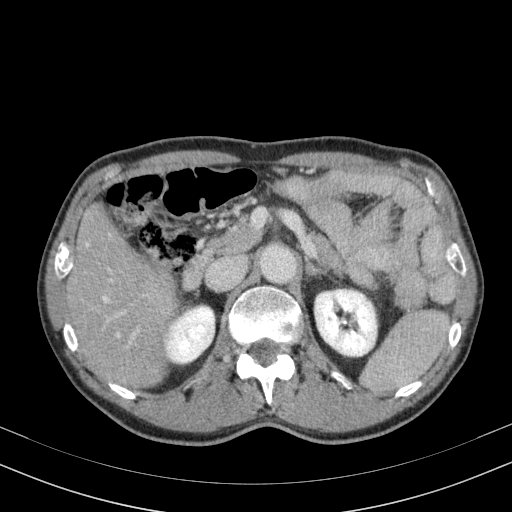

Computed tomography | Liver
- kidney: (167,307,213,362), (315,290,376,355)
- liver: (67,203,176,389)